FLAIR magnetic resonance.
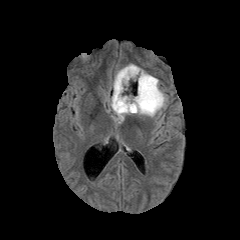
T1-weighted MR image.
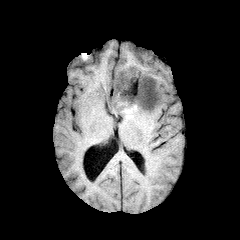
Post-contrast T1-weighted magnetic resonance.
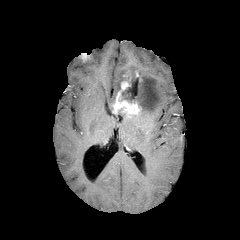
T2-weighted MR.
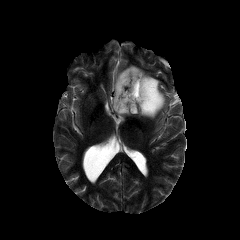
Head
- enhancing tumor: rect(112, 76, 141, 113)
- edema: rect(112, 114, 127, 123); rect(108, 63, 167, 118)
- non-enhancing tumor core: rect(116, 70, 157, 112); rect(113, 112, 125, 121)